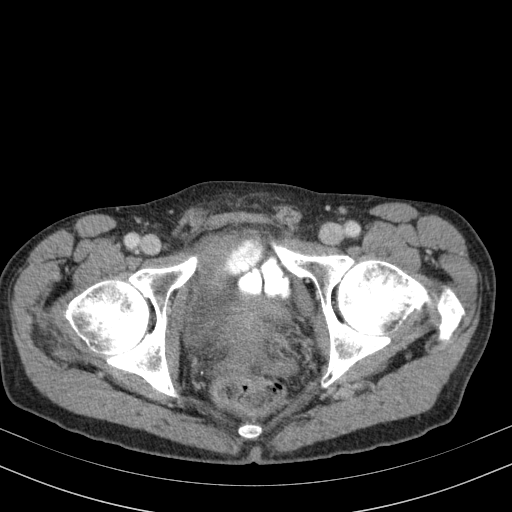
CT | Lower abdomen | Image size 512x512
Urinary bladder — {"x1": 178, "y1": 237, "x2": 286, "y2": 357}.